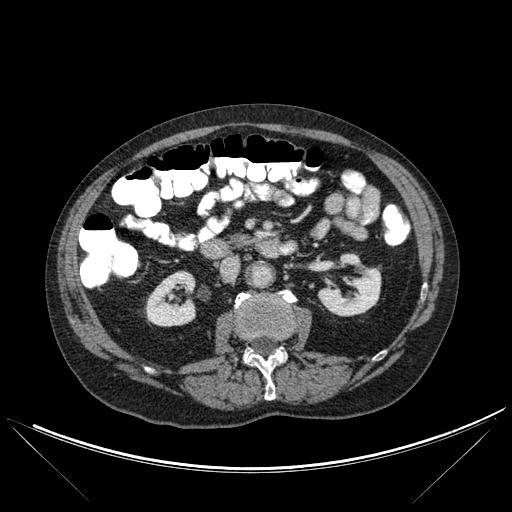 CT image | Abdomen
Bone: [235,290,296,338], [244,347,286,399].
Kidney: [318,268,380,315], [146,271,194,325], [341,254,360,265].